Image size 512x512; CT scan slice; Slice 8/455; Field of view 335x335 mm

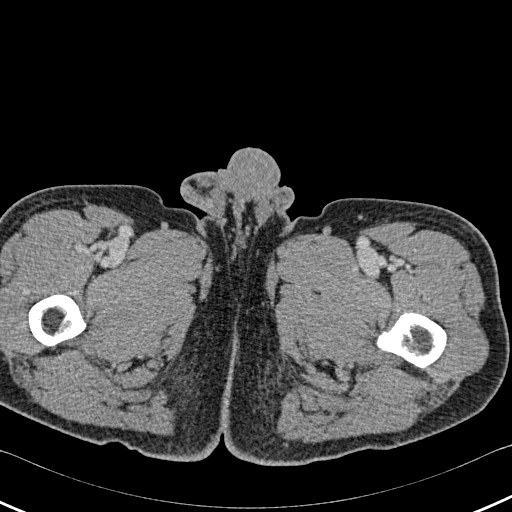 {"bone": ["l=377, t=313, r=446, b=367", "l=29, t=295, r=85, b=345"]}